CT scan slice | Abdomen
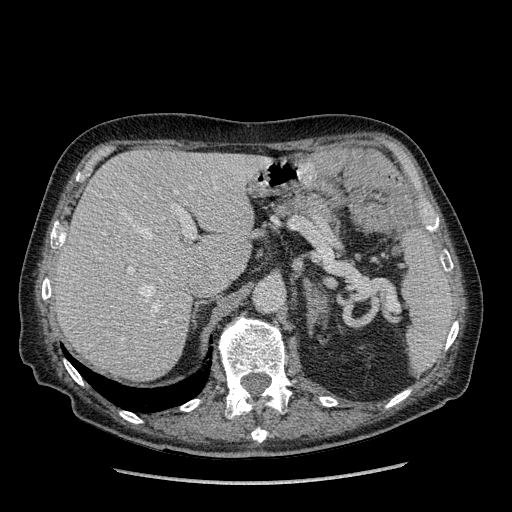

Liver = (left=56, top=150, right=260, bottom=380).